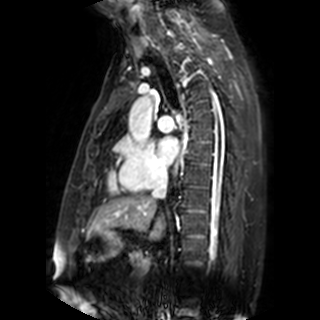

Image size 320x320 | MR image | Cardiac
left atrium: box(157, 137, 177, 163)